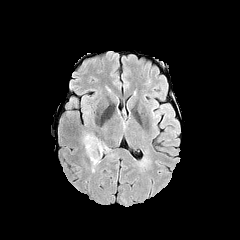
FLAIR MRI.
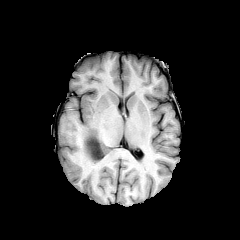
T1-weighted magnetic resonance.
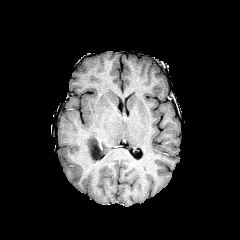
Same slice, post-contrast T1-weighted magnetic resonance.
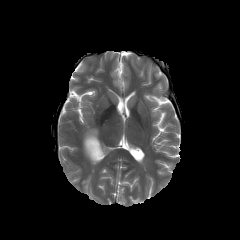
T2-weighted magnetic resonance.
240x240 px
The non-enhancing tumor core appears at region(86, 136, 103, 159). 2 edema regions appear at region(83, 131, 101, 171); region(101, 142, 110, 153).